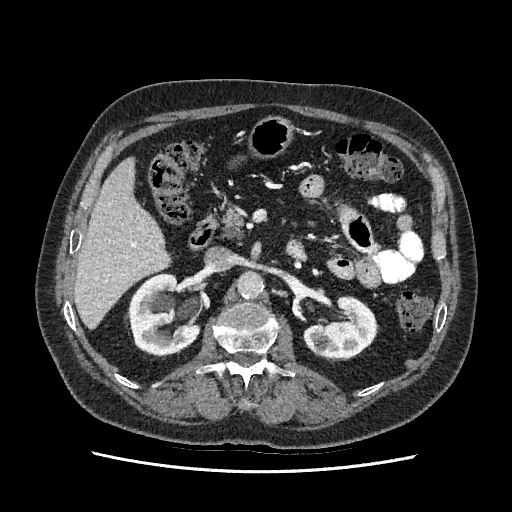 CT slice. Liver. Liver — (left=75, top=160, right=170, bottom=328).
Kidney — (left=130, top=275, right=198, bottom=354), (left=304, top=295, right=375, bottom=357).